CT. 512x512. Field of view 380 mm wide, 2.50 mm slice spacing. Slice 41/91. 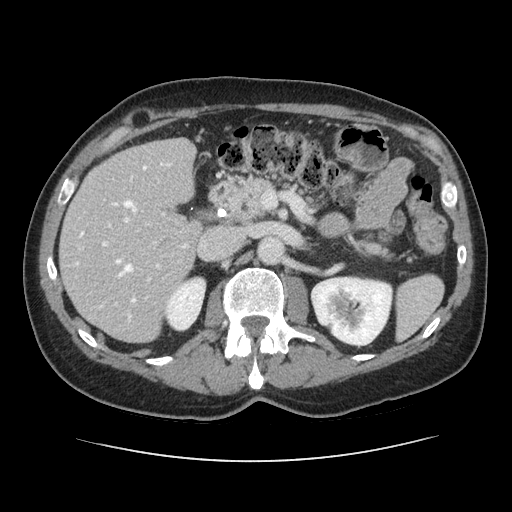 Findings:
- pancreas: bbox(228, 180, 270, 218); bbox(360, 242, 389, 258)